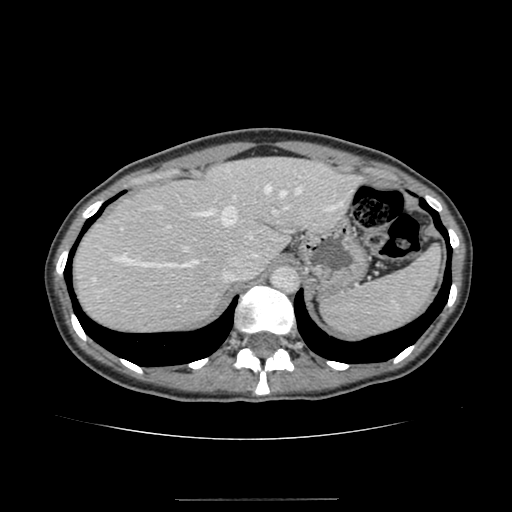
Computed tomography, Liver, 512x512
Segmented structures:
* liver: 75,157,360,333